FLAIR magnetic resonance.
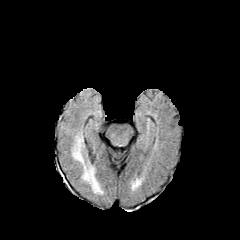
T1-weighted magnetic resonance.
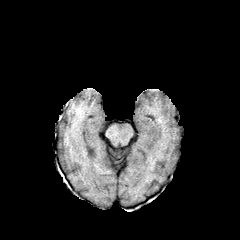
Post-contrast T1-weighted MRI.
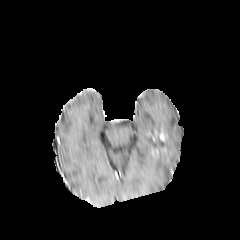
T2-weighted MR.
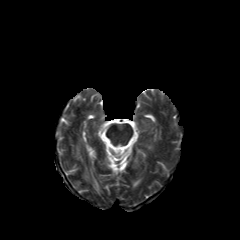
Brain.
{
  "edema": [
    "(72, 132, 102, 194)"
  ]
}